Abdomen | Slice 41/47 | CT slice | Image width 383 mm 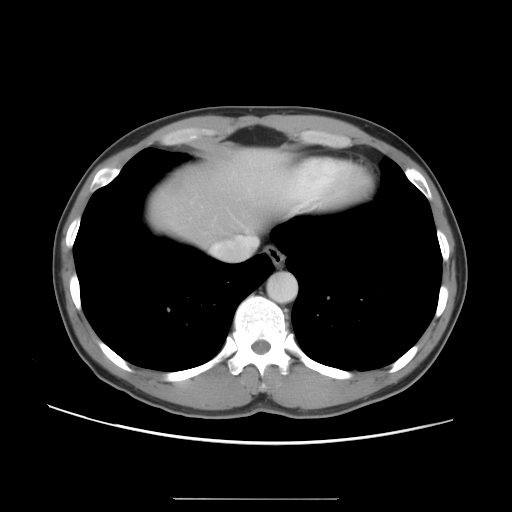
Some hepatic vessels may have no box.
Hepatic vessel: bounding box [249,235,253,239].